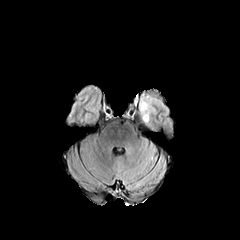
FLAIR magnetic resonance.
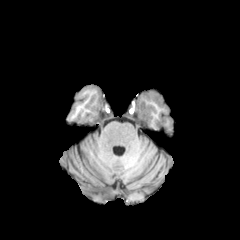
T1-weighted MR.
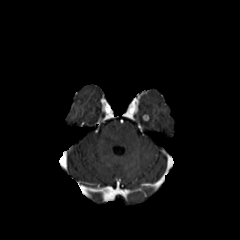
Post-contrast T1-weighted magnetic resonance.
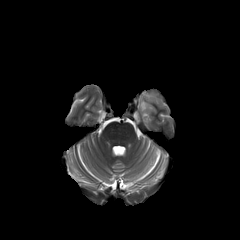
T2-weighted MR.
Head. 240x240 px.
edema:
  - [x1=138, y1=93, x2=161, y2=129]